CT scan slice; Slice 28 of 73

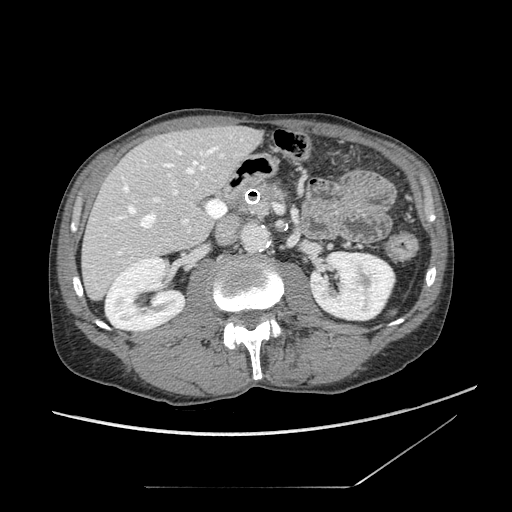 Pancreas = [252, 182, 286, 217].
Pancreatic tumor = [263, 186, 277, 201].